CT scan slice. Slice 130/245. Abdomen.

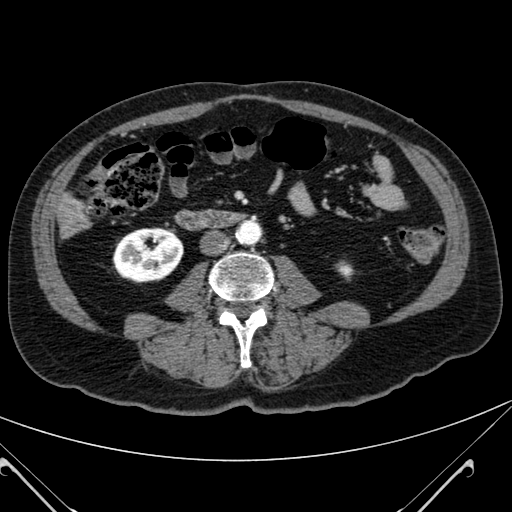 Kidney = bbox(114, 229, 182, 281).